Abdomen | CT slice | Slice 60 of 89

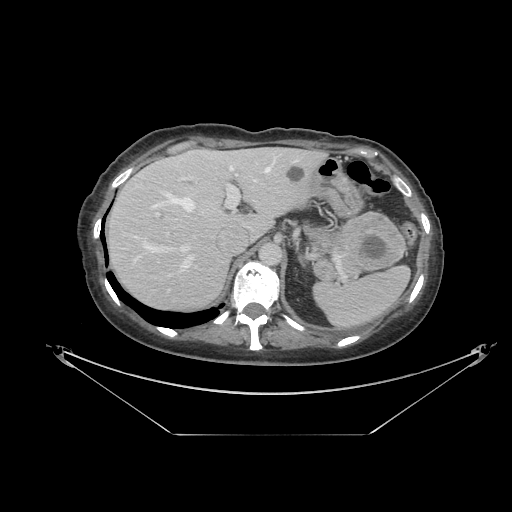

Pancreatic tumor at [x1=336, y1=211, x2=405, y2=279].
Pancreas at [x1=306, y1=220, x2=349, y2=251], [x1=339, y1=256, x2=352, y2=279].